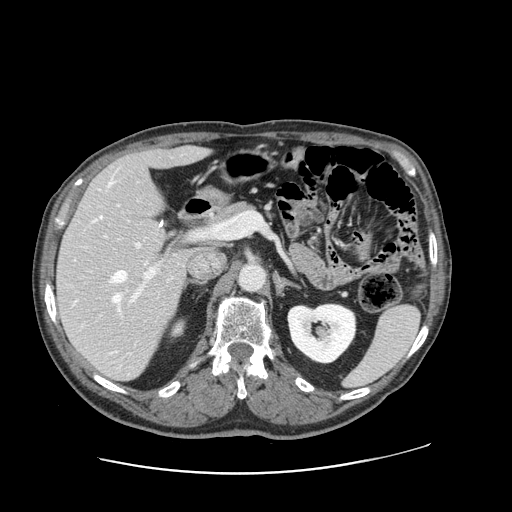 CT scan slice. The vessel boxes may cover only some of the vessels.
Hepatic vessel — x1=99, y1=216, x2=102, y2=218; x1=111, y1=270, x2=126, y2=282; x1=144, y1=268, x2=152, y2=280; x1=136, y1=243, x2=139, y2=247; x1=113, y1=294, x2=120, y2=301; x1=92, y1=220, x2=95, y2=222; x1=109, y1=178, x2=114, y2=185; x1=131, y1=286, x2=142, y2=300.